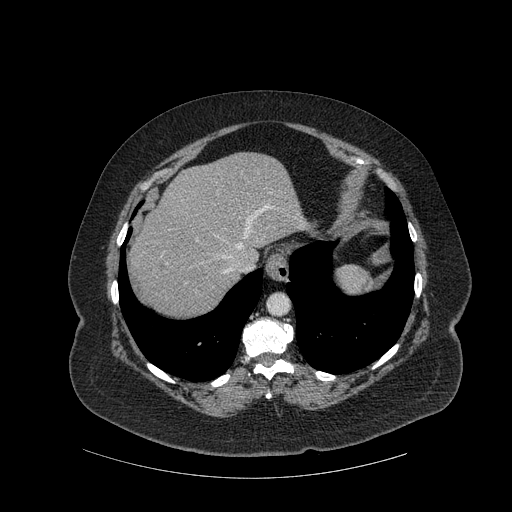
Image size 512x512, CT scan slice
Segmented structures:
- bone: <bbox>315, 371, 334, 380</bbox>, <bbox>414, 273, 421, 296</bbox>, <bbox>408, 223, 416, 241</bbox>, <bbox>211, 374, 229, 386</bbox>, <bbox>147, 363, 174, 382</bbox>, <bbox>243, 319, 292, 359</bbox>, <bbox>111, 281, 118, 303</bbox>, <bbox>254, 359, 293, 379</bbox>, <bbox>372, 344, 398, 368</bbox>
- liver: <bbox>131, 153, 308, 319</bbox>
- lung: <bbox>118, 229, 262, 381</bbox>, <bbox>286, 188, 414, 373</bbox>